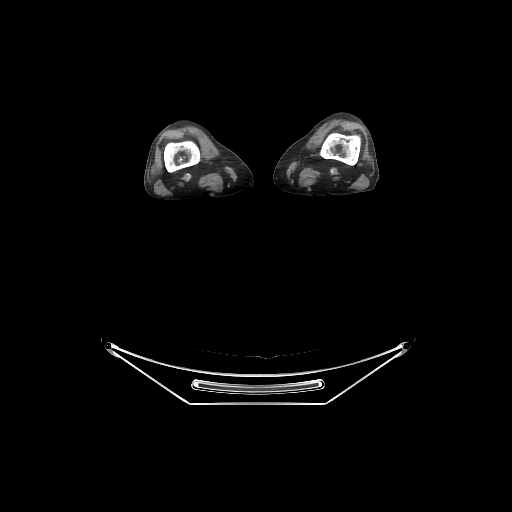

Image size 512x512, CT
2 bone regions are bounded by (164, 141, 199, 171), (320, 133, 360, 165).